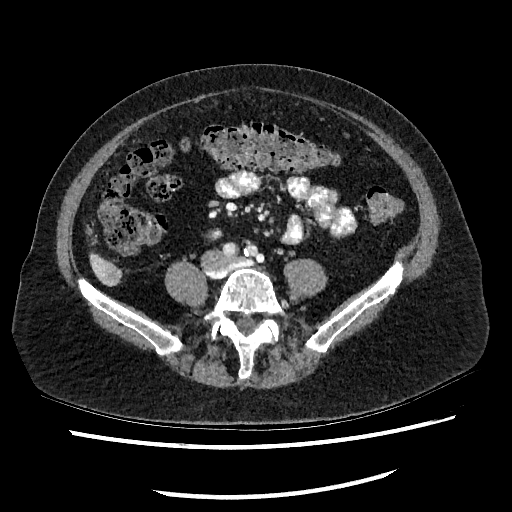 Computed tomography. Abdomen.

Liver — region(90, 257, 121, 284).
Hepatic lesion — region(106, 268, 118, 280).